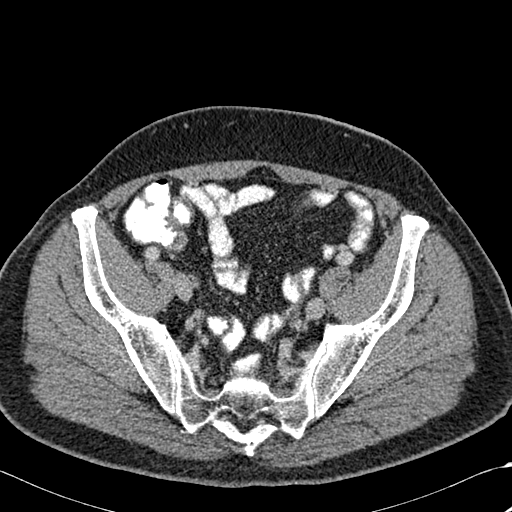 Image size 512x512. CT slice.

The bone is located at bbox(72, 206, 428, 454).